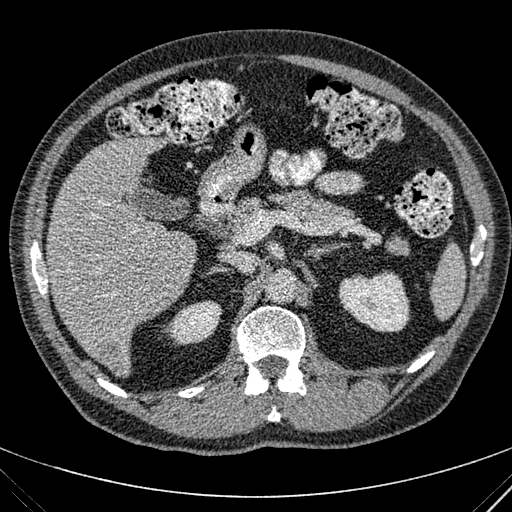
512x512, CT

The hepatic lesion is bounded by (93, 339, 126, 370). 2 kidney regions are bounded by (339, 272, 408, 331), (170, 301, 221, 343). The liver is located at (46, 137, 193, 376).